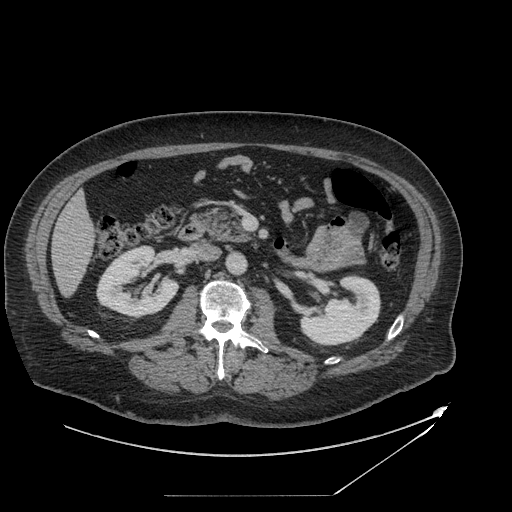

Abdomen. CT slice.
Pancreas: x1=192 y1=208 x2=252 y2=242.